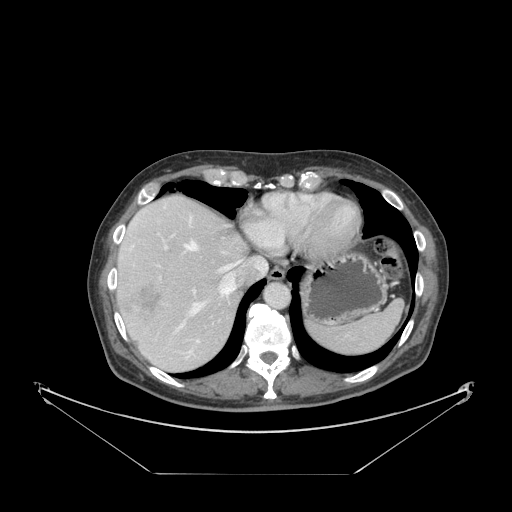
CT
{
  "spleen": [
    "region(305, 300, 402, 355)"
  ]
}